FLAIR MR.
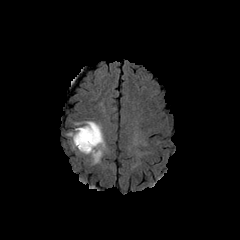
T1-weighted MR image.
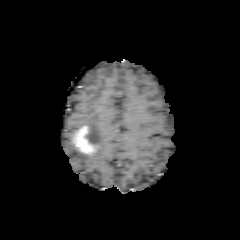
Post-contrast T1-weighted MRI.
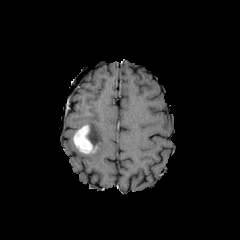
T2-weighted MR image.
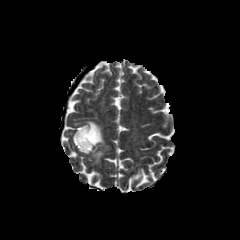
Head
Annotated regions:
- non-enhancing tumor core: 87, 127, 95, 146
- edema: 84, 121, 105, 163
- enhancing tumor: 73, 124, 97, 153